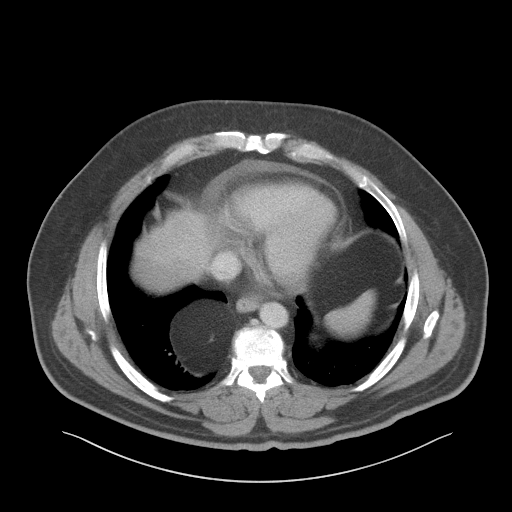 Image size 512x512, CT image
The liver is bounded by x1=134 y1=209 x2=211 y2=292.